512x512. Lower abdomen. Slice 74/427. CT image.
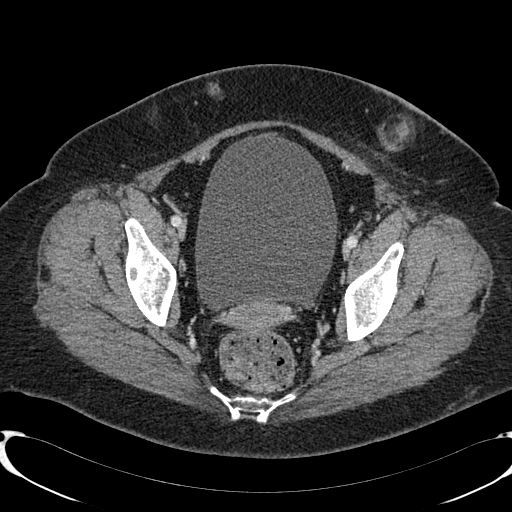

{
  "urinary_bladder": [
    "<box>195,134,336,307</box>"
  ]
}